FLAIR magnetic resonance.
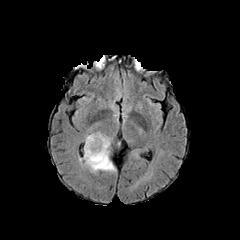
T1-weighted MRI.
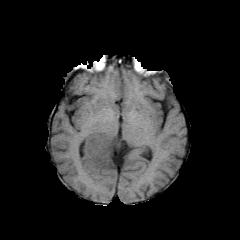
Post-contrast T1-weighted MRI.
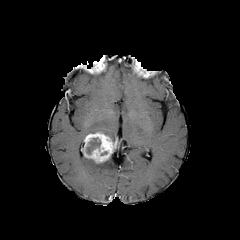
T2-weighted MR image.
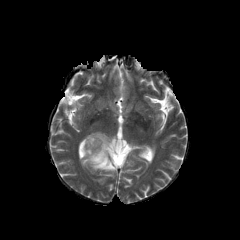
Head
Edema — 78:157:116:172.
Enhancing tumor — 81:132:120:163.
Non-enhancing tumor core — 87:138:100:153.